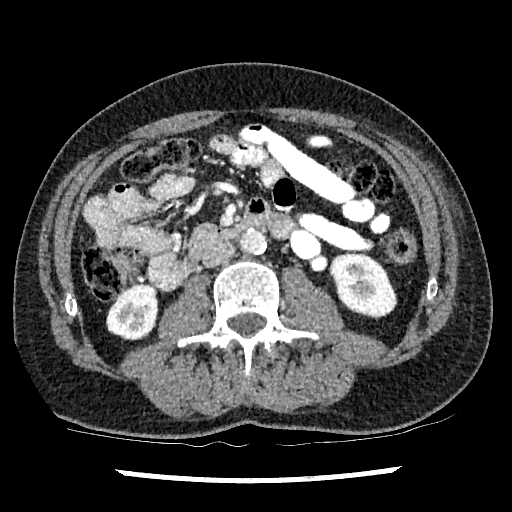

CT slice, Abdomen
2 kidney regions are located at <box>107,286,156,338</box>, <box>332,254,394,315</box>.